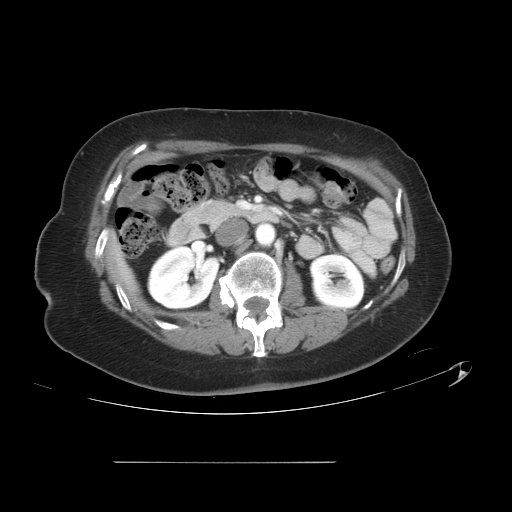
Image size 512x512, CT
{"pancreas": ["box(187, 197, 241, 226)"]}